Head.
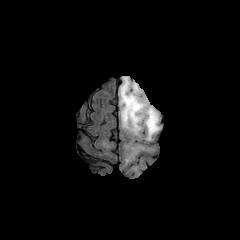
FLAIR MRI.
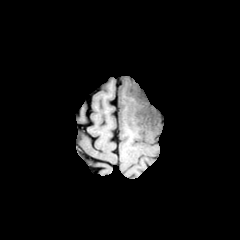
T1-weighted MRI.
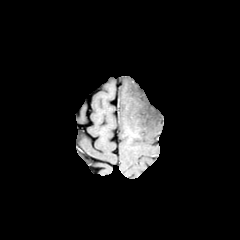
Post-contrast T1-weighted MR of the same slice.
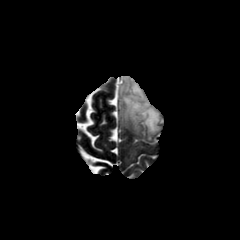
T2-weighted MR.
The edema is at [x1=118, y1=76, x2=161, y2=139]. The non-enhancing tumor core is at [x1=126, y1=82, x2=150, y2=125].